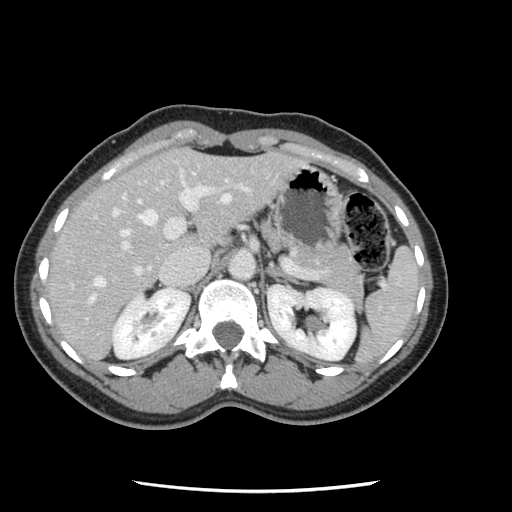 CT scan slice
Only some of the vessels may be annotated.
12 hepatic vessel regions are bounded by bbox=[181, 172, 181, 175]; bbox=[134, 266, 140, 273]; bbox=[112, 209, 117, 214]; bbox=[239, 185, 247, 189]; bbox=[179, 184, 210, 208]; bbox=[221, 194, 229, 201]; bbox=[94, 277, 104, 286]; bbox=[122, 239, 127, 248]; bbox=[139, 210, 156, 224]; bbox=[89, 295, 93, 301]; bbox=[164, 218, 183, 237]; bbox=[121, 229, 128, 236].